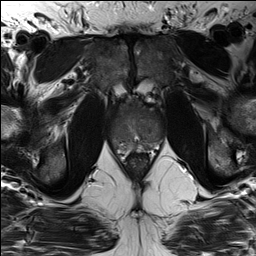
T2-weighted MRI.
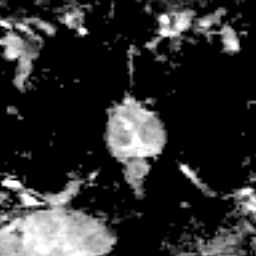
ADC MR image.
Pelvis.
{
  "prostate_peripheral_zone": [
    "x1=115, y1=138, x2=162, y2=150"
  ],
  "prostate_transition_zone": [
    "x1=109, y1=108, x2=163, y2=147"
  ]
}